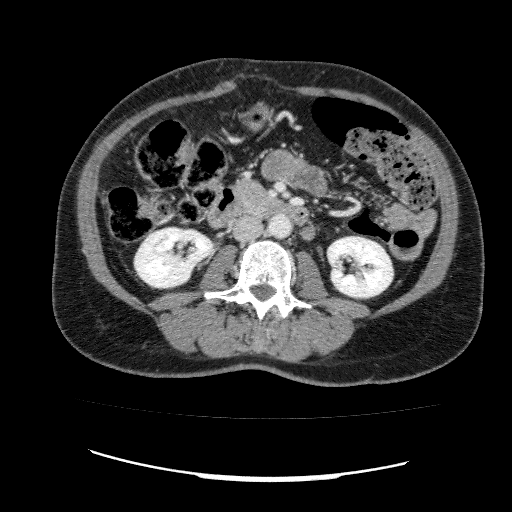 Abdomen; CT image

Kidney = bbox(135, 228, 211, 287); bbox(328, 237, 392, 296).